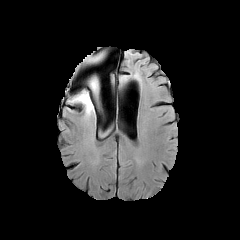
FLAIR magnetic resonance.
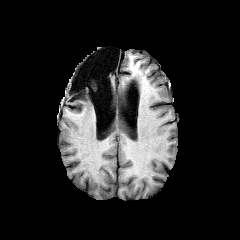
T1-weighted MR image.
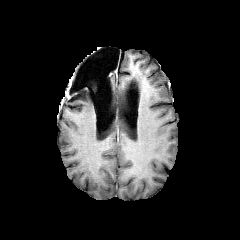
Post-contrast T1-weighted MR.
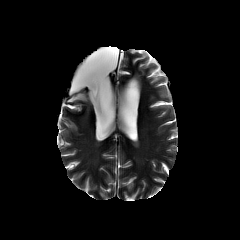
Same slice, T2-weighted MRI.
Head; Image size 240x240
Non-enhancing tumor core at box=[88, 78, 98, 93]; box=[68, 93, 81, 101].
Edema at box=[90, 54, 103, 63]; box=[70, 88, 97, 118].